Head.
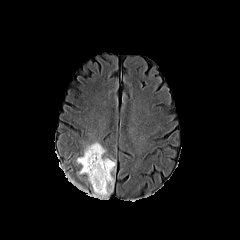
FLAIR MRI.
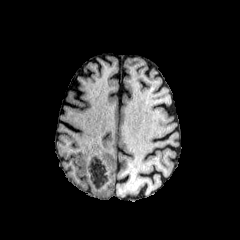
T1-weighted MR.
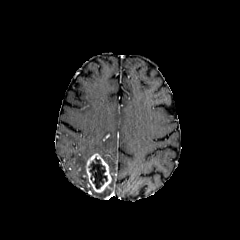
Same slice, post-contrast T1-weighted MRI.
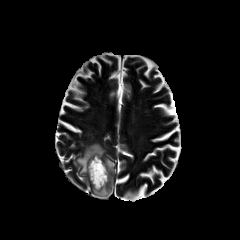
T2-weighted MRI of the same slice.
Edema: bounding box bbox=[77, 143, 104, 174]; bbox=[94, 179, 113, 197]; bbox=[105, 160, 115, 174].
Non-enhancing tumor core: bounding box bbox=[88, 156, 108, 189].
Enhancing tumor: bounding box bbox=[85, 153, 111, 192].